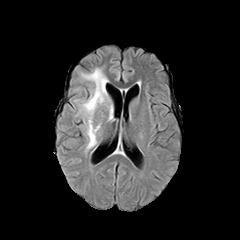
FLAIR MR image.
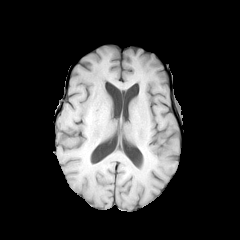
T1-weighted MR image.
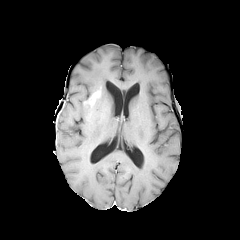
Post-contrast T1-weighted magnetic resonance of the same slice.
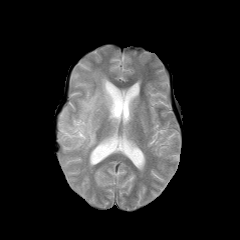
Same slice, T2-weighted magnetic resonance.
240x240
Annotated regions:
• edema: x1=75, y1=67, x2=113, y2=153
• enhancing tumor: x1=83, y1=88, x2=101, y2=107